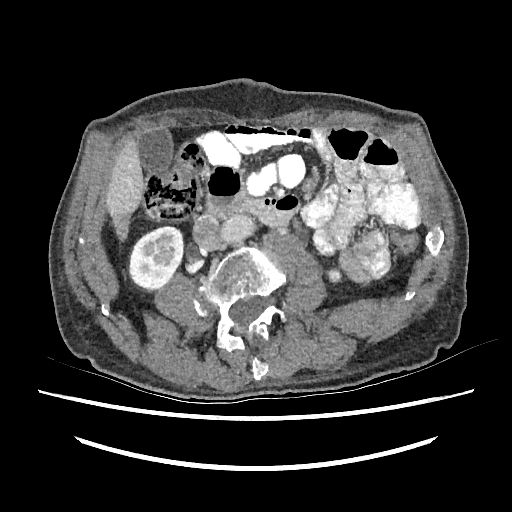

CT image | 512x512 px
The kidney appears at (x1=130, y1=227, x2=182, y2=288). The liver lesion lies within (x1=116, y1=210, x2=130, y2=236). The liver is at (x1=106, y1=141, x2=143, y2=226).